CT image. 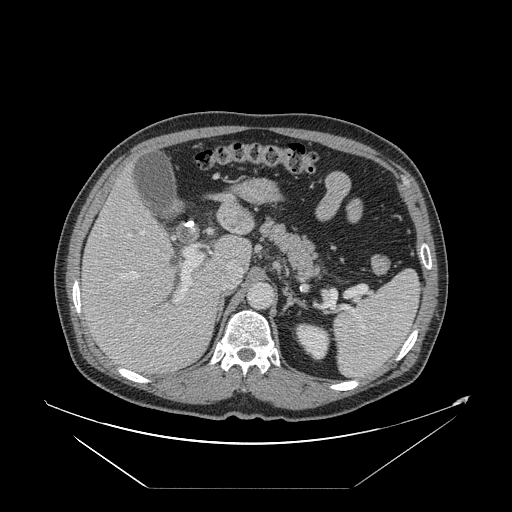 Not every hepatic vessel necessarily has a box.
hepatic_vessel:
  - [210,252,225,262]
  - [225,256,227,257]
  - [128,234,130,237]
  - [211,283,214,289]
  - [217,198,221,198]
  - [217,260,242,290]
  - [129,320,131,322]
  - [118,272,137,278]
  - [140,231,144,233]
  - [104,234,106,236]
  - [173,247,201,302]